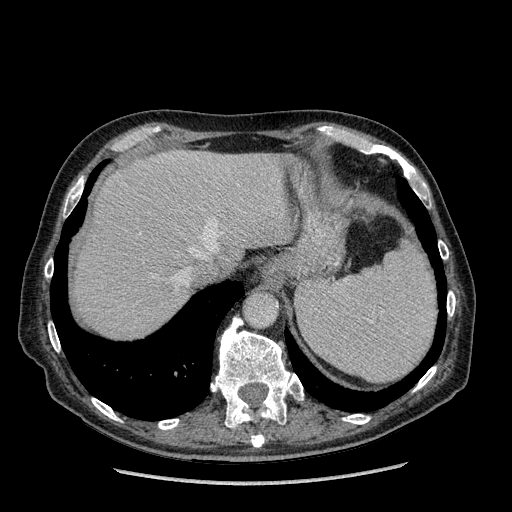 Computed tomography

<segmentation>
  <liver>left=75, top=150, right=286, bottom=339</liver>
</segmentation>